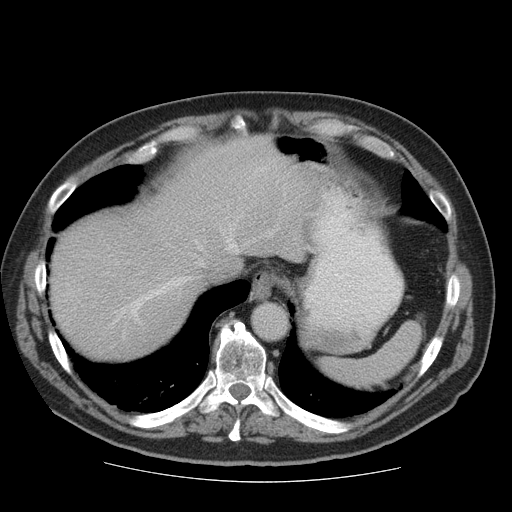
Liver; Computed tomography; 512x512 px
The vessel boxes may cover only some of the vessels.
Findings:
* hepatic vessel: [239, 198, 240, 199], [226, 217, 228, 218], [194, 239, 204, 251], [265, 226, 278, 236], [253, 238, 255, 240], [112, 277, 195, 323], [191, 254, 204, 266], [219, 214, 246, 253], [122, 333, 123, 337], [207, 266, 233, 277], [229, 216, 232, 216], [237, 207, 239, 208], [284, 195, 285, 200]